Slice index 94; Brain; Field of view 240x240 mm
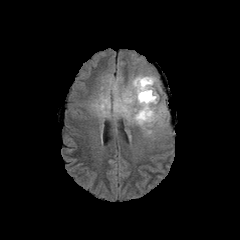
FLAIR MRI.
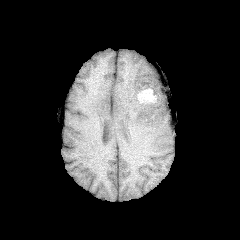
T1-weighted magnetic resonance.
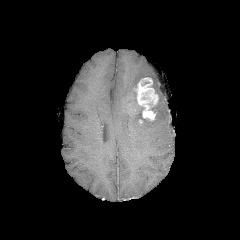
Same slice, post-contrast T1-weighted magnetic resonance.
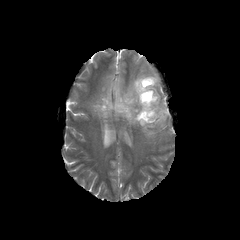
T2-weighted MR image.
The edema appears at box(90, 73, 169, 137). The enhancing tumor lies within box(134, 77, 158, 121). The non-enhancing tumor core lies within box(140, 100, 159, 123).